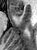 MR image
{
  "anterior_hippocampus": [
    "left=10, top=5, right=22, bottom=16"
  ]
}